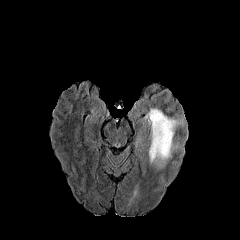
FLAIR MR image.
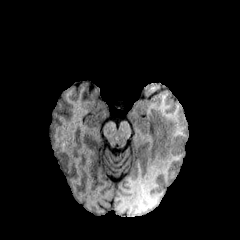
T1-weighted magnetic resonance.
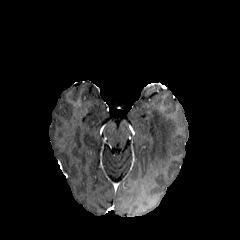
Post-contrast T1-weighted magnetic resonance.
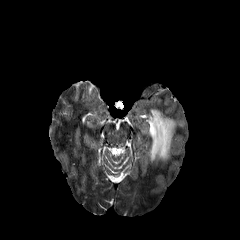
Same slice, T2-weighted MR image.
edema: (144, 109, 180, 170)